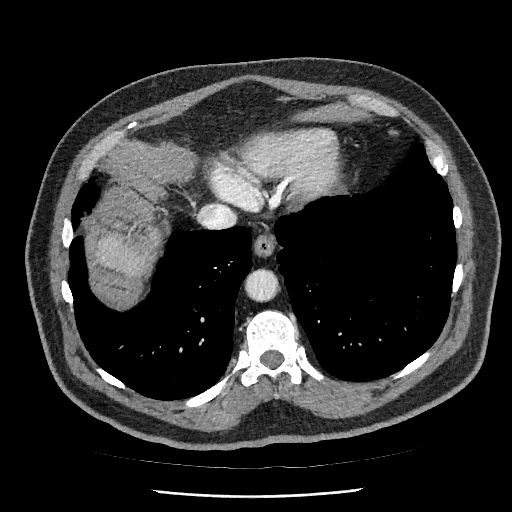 CT scan slice; Abdomen

liver: <bbox>95, 235, 148, 278</bbox>